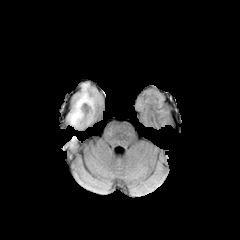
FLAIR MRI.
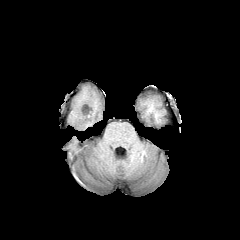
T1-weighted magnetic resonance.
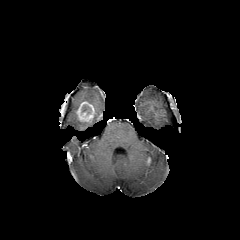
Same slice, post-contrast T1-weighted magnetic resonance.
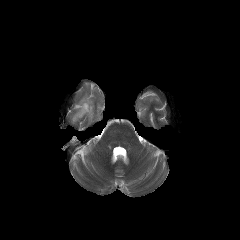
T2-weighted MRI.
enhancing_tumor:
  - (left=76, top=101, right=93, bottom=120)
non-enhancing_tumor_core:
  - (left=82, top=103, right=93, bottom=117)
edema:
  - (left=70, top=92, right=94, bottom=124)